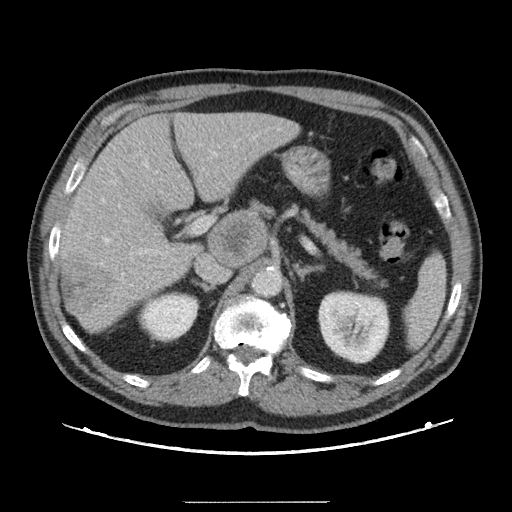
Abdomen. CT slice.
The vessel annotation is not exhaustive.
Segmented structures:
* hepatic vessel: region(154, 251, 161, 253); region(102, 237, 110, 243); region(154, 272, 158, 273)
* liver tumor: region(63, 255, 114, 312)